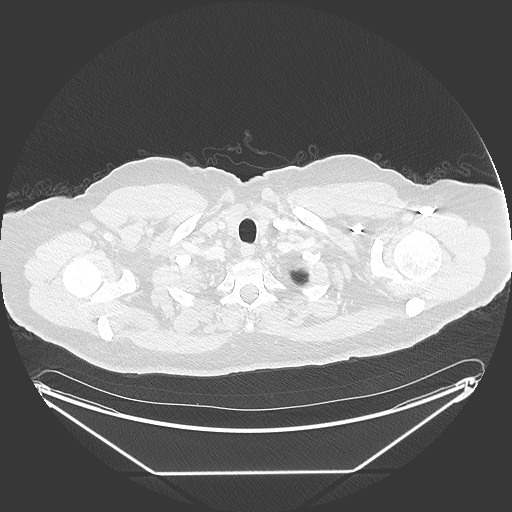
Chest | 512x512 | CT image

Annotated regions:
• lung tumor: [189,265,204,279]